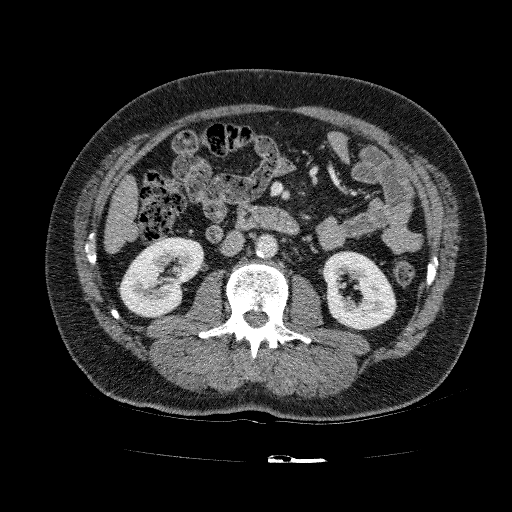 Liver, Image size 512x512, CT scan slice
2 kidney regions appear at l=120, t=238, r=203, b=316; l=323, t=252, r=395, b=329. The liver is at l=104, t=175, r=137, b=253.